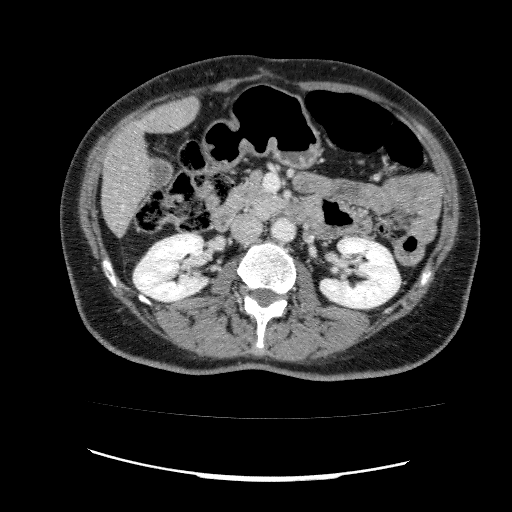
Computed tomography

The liver is at bbox(100, 96, 198, 236). 2 kidney regions are located at bbox(321, 237, 399, 308); bbox(133, 234, 207, 301).